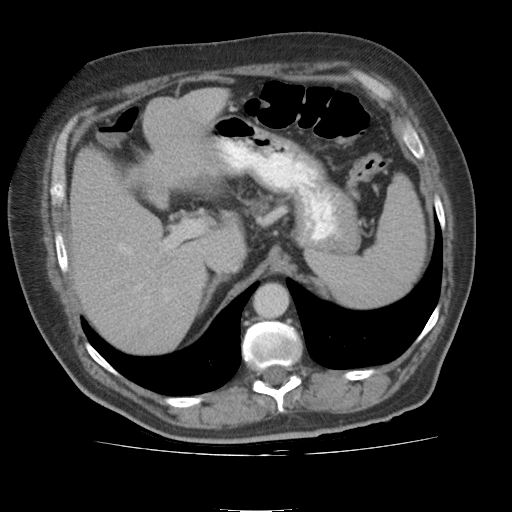

CT

Segmented structures:
* focal liver lesion: {"x1": 135, "y1": 171, "x2": 156, "y2": 191}
* liver: {"x1": 71, "y1": 152, "x2": 205, "y2": 351}, {"x1": 146, "y1": 90, "x2": 227, "y2": 189}